Slice index 448; CT slice; Abdomen
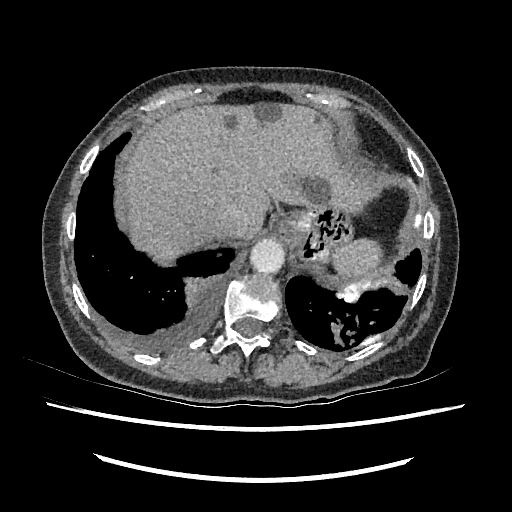

focal_liver_lesion:
  - <bbox>254, 105, 280, 121</bbox>
  - <bbox>225, 115, 235, 128</bbox>
  - <bbox>282, 172, 332, 203</bbox>
liver:
  - <bbox>125, 105, 357, 259</bbox>